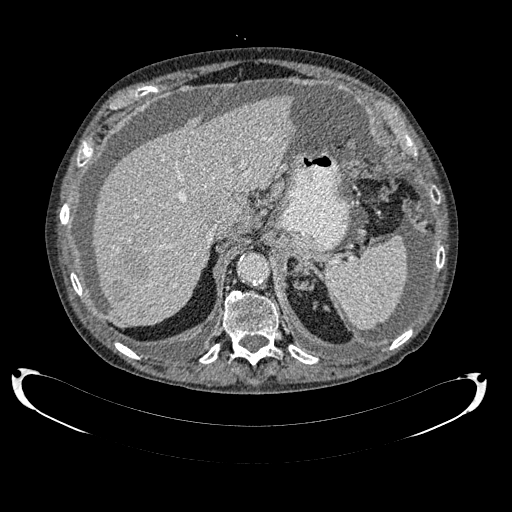

512x512. CT slice. The liver lies within (x1=93, y1=95, x2=293, y2=325). 4 hepatic lesion regions are located at (x1=285, y1=126, x2=292, y2=135), (x1=109, y1=281, x2=126, y2=301), (x1=192, y1=193, x2=218, y2=226), (x1=121, y1=247, x2=148, y2=278).